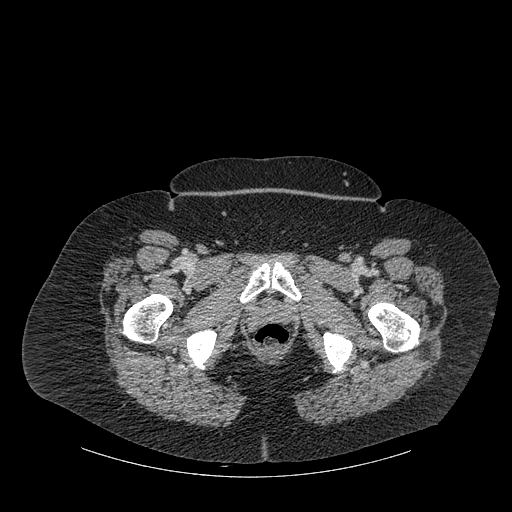
Computed tomography

{
  "bone": [
    "bbox(323, 332, 352, 372)",
    "bbox(368, 302, 419, 351)",
    "bbox(187, 330, 216, 368)",
    "bbox(123, 294, 172, 343)",
    "bbox(240, 262, 301, 302)"
  ]
}